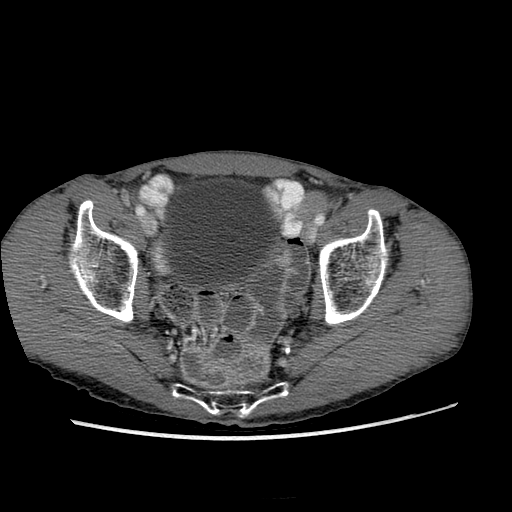
Lower abdomen; Computed tomography
{"urinary_bladder": ["(167,181,279,284)"]}